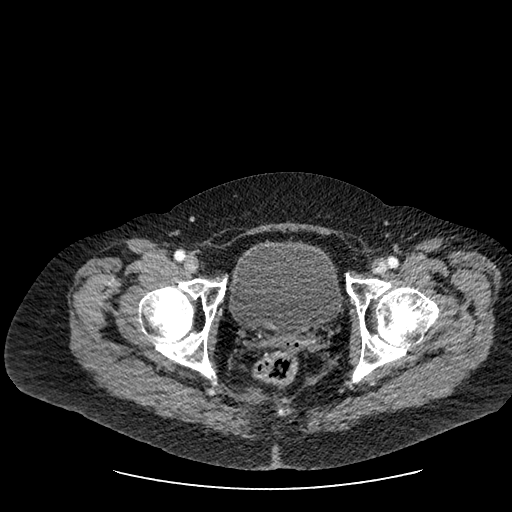
CT image, Pelvis
urinary_bladder:
  - rect(228, 241, 342, 337)